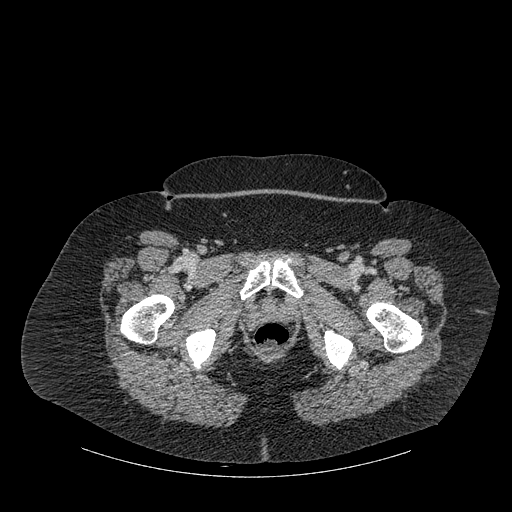

CT
- bone: 120:294:174:343, 240:258:302:299, 366:302:422:352, 324:330:352:369, 186:329:215:368